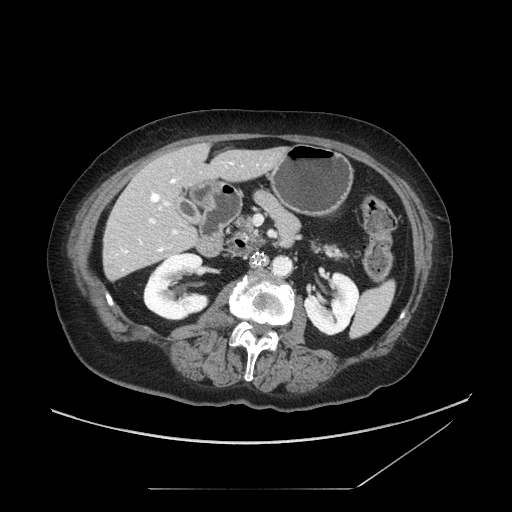 CT image. Abdomen. 512x512 px.
The pancreatic tumor is bounded by 242:224:257:239. 3 pancreas regions appear at 231:216:254:236, 313:244:346:257, 246:231:263:246.